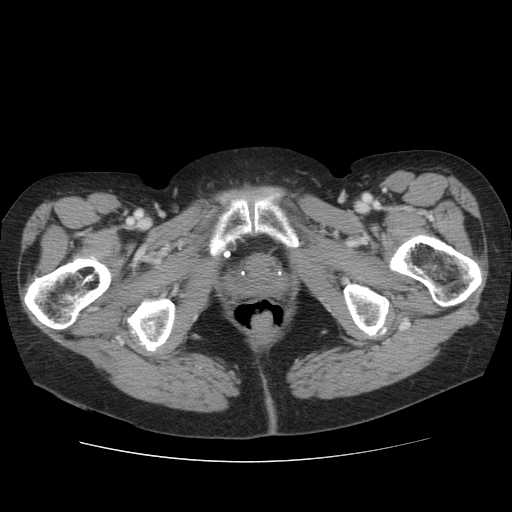 512x512 px | CT slice

<segmentation>
  <bone>(left=333, top=227, right=481, bottom=338), (left=209, top=188, right=297, bottom=259), (left=126, top=281, right=188, bottom=353), (left=24, top=250, right=121, bottom=329)</bone>
</segmentation>